Slice 43 of 155. Head.
FLAIR MR.
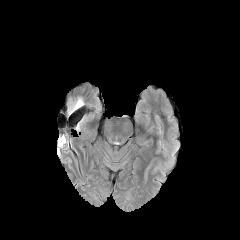
T1-weighted magnetic resonance.
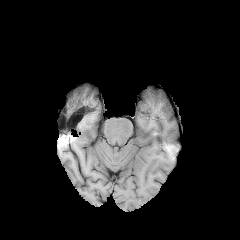
Post-contrast T1-weighted magnetic resonance.
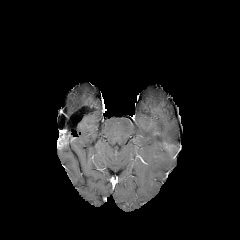
T2-weighted MRI.
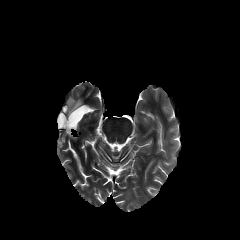
{
  "edema": [
    "rect(67, 98, 84, 116)"
  ]
}